Abdomen; Field of view 489 mm wide, 5.00 mm slice spacing; 512x512; CT; Slice 36 of 58 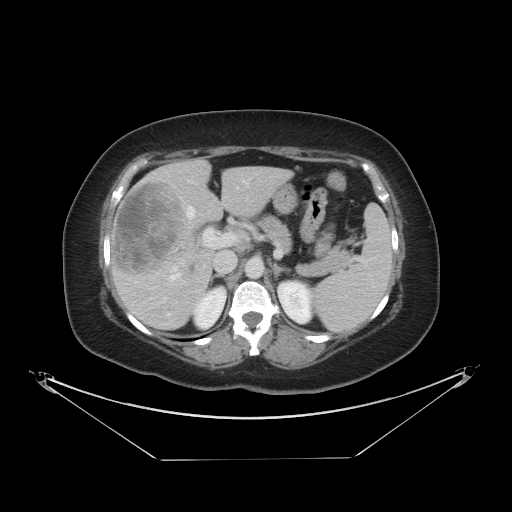

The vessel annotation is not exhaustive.
Hepatic vessel: bounding box <bbox>243, 180, 248, 185</bbox>, <bbox>169, 268, 179, 279</bbox>, <bbox>187, 180, 192, 182</bbox>, <bbox>202, 234, 204, 244</bbox>, <bbox>187, 206, 193, 217</bbox>.
Liver tumor: bounding box <bbox>112, 180, 185, 274</bbox>.